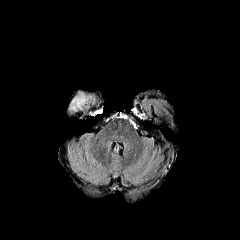
FLAIR MR image.
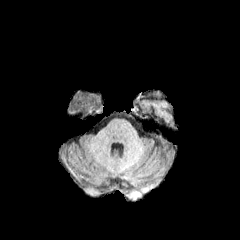
T1-weighted magnetic resonance.
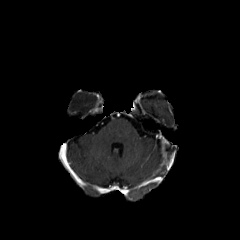
Post-contrast T1-weighted MR.
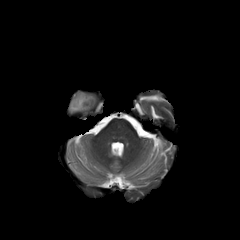
T2-weighted MRI of the same slice.
240x240 px
edema: bbox(68, 92, 97, 113)